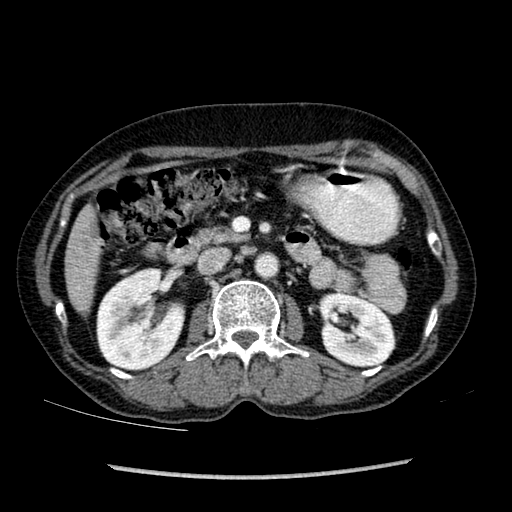

Image size 512x512. CT slice. Abdomen.
The liver is located at [65,210,98,309]. 2 kidney regions are bounded by [321,294,393,365], [97,269,183,369].